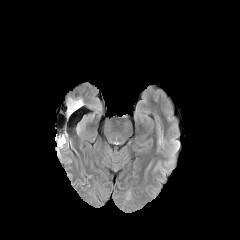
FLAIR MR image.
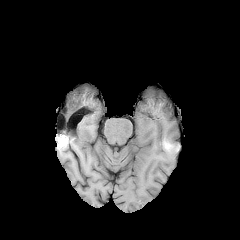
Same slice, T1-weighted MRI.
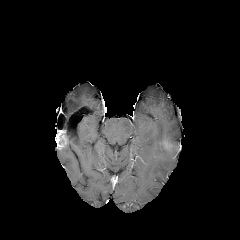
Same slice, post-contrast T1-weighted MR image.
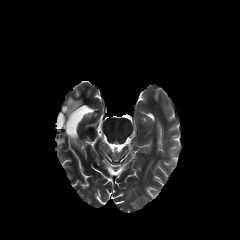
T2-weighted magnetic resonance.
Brain.
Annotated regions:
* edema: bbox=[66, 98, 83, 118]